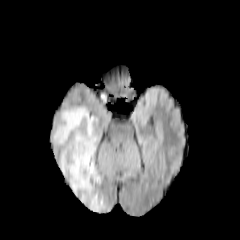
FLAIR MRI.
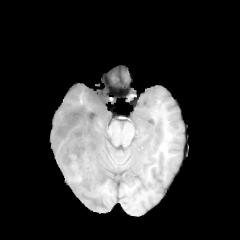
T1-weighted MR image.
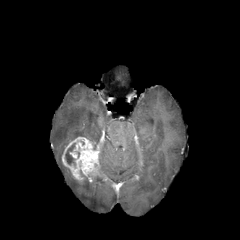
Post-contrast T1-weighted magnetic resonance of the same slice.
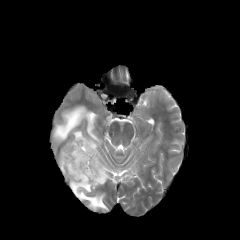
T2-weighted MRI.
240x240 px.
The non-enhancing tumor core is at (x1=64, y1=142, x2=76, y2=167). The edema appears at (x1=51, y1=105, x2=107, y2=210). The enhancing tumor is located at (x1=61, y1=136, x2=104, y2=182).